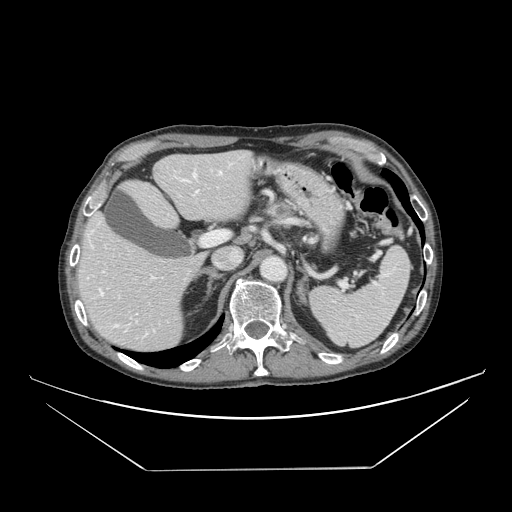

CT slice, 512x512 px
Pancreatic tumor at [273,206,288,218].
Pancreas at [261,199,296,223].